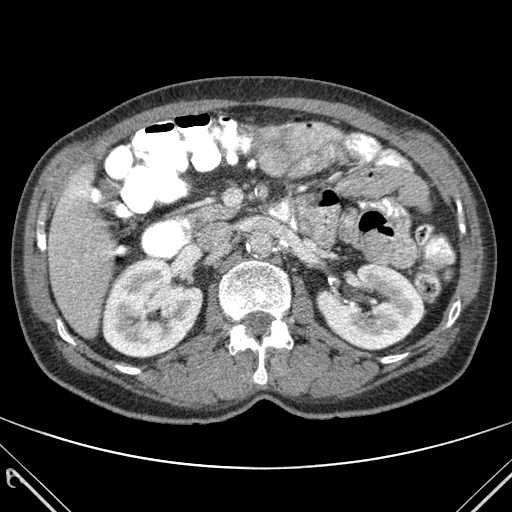
CT slice
<segmentation>
  <bone>(116,365,139,373), (57,320,74,343), (382,354,406,362), (448,301,459,325), (37,222,45,252), (220,261,292,383)</bone>
  <liver>(49,163,117,337)</liver>
  <kidney>(104,259,201,356), (319,265,423,348)</kidney>
</segmentation>